Head, Slice 77 of 155
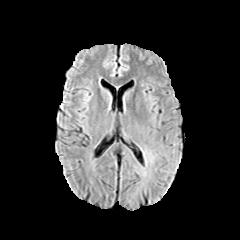
FLAIR MR.
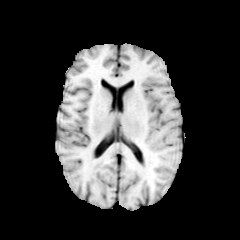
T1-weighted magnetic resonance of the same slice.
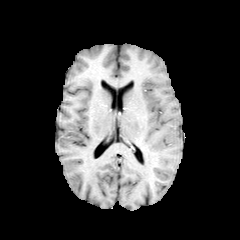
Post-contrast T1-weighted MRI of the same slice.
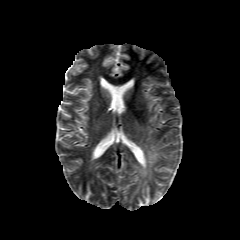
T2-weighted magnetic resonance of the same slice.
Edema = (144, 150, 155, 163).